Slice 50/155, Field of view 240x240 mm
FLAIR MR.
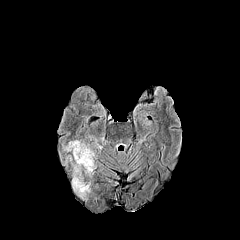
T1-weighted magnetic resonance.
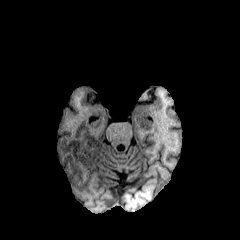
Post-contrast T1-weighted MRI.
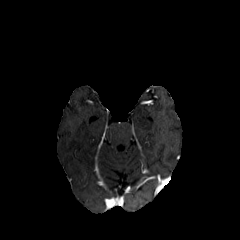
T2-weighted MR image.
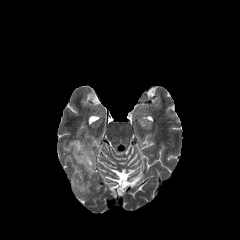
The edema is at 62, 140, 95, 192.